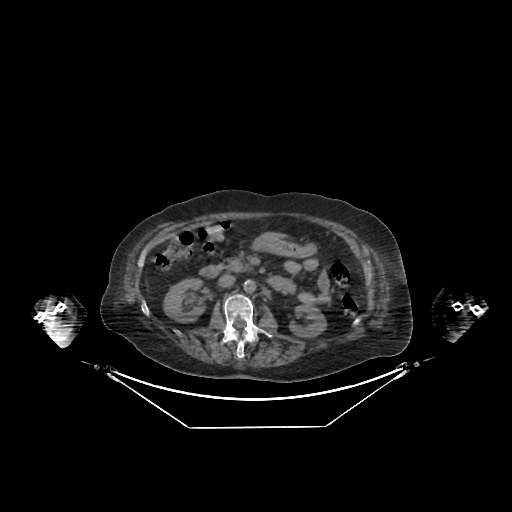

512x512. Computed tomography.

<segmentation>
  <kidney>[163,278,205,322], [289,303,326,337]</kidney>
  <liver>[258,236,286,244]</liver>
</segmentation>